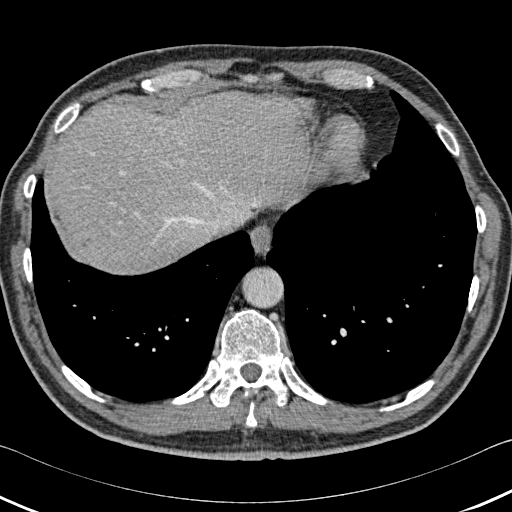
Computed tomography, Liver, 512x512

liver: 46 91 312 273 | bone: 24 175 35 197, 62 365 104 402, 23 248 31 282, 468 276 478 311, 172 310 327 407, 54 103 79 132, 380 380 434 411, 475 206 486 232, 246 402 256 426, 436 123 459 155 | lung: 265 90 477 404, 30 177 254 403